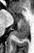

MRI
<segmentation>
  <anterior_hippocampus>(x1=19, y1=16, x2=24, y2=20), (x1=13, y1=13, x2=14, y2=16)</anterior_hippocampus>
  <posterior_hippocampus>(x1=14, y1=20, x2=28, y2=40)</posterior_hippocampus>
</segmentation>